FLAIR MRI.
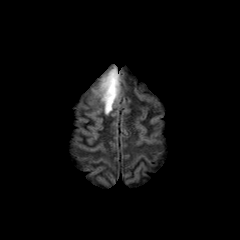
T1-weighted magnetic resonance.
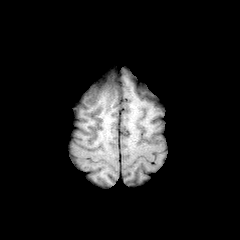
Post-contrast T1-weighted MR.
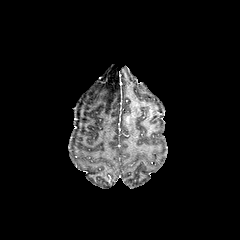
T2-weighted magnetic resonance.
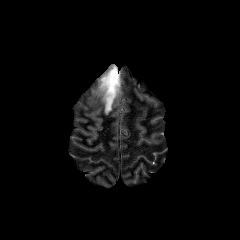
Head
Edema — region(92, 65, 121, 114).